Abdomen, Slice index 346, Image size 512x512, CT slice
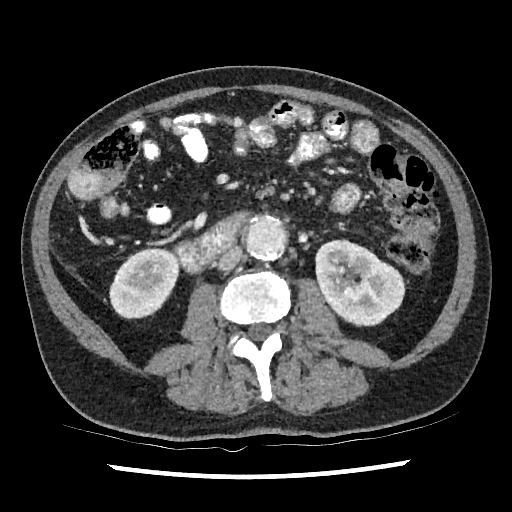 {
  "kidney": [
    "<bbox>110, 249, 178, 317</bbox>",
    "<bbox>316, 240, 404, 325</bbox>"
  ]
}